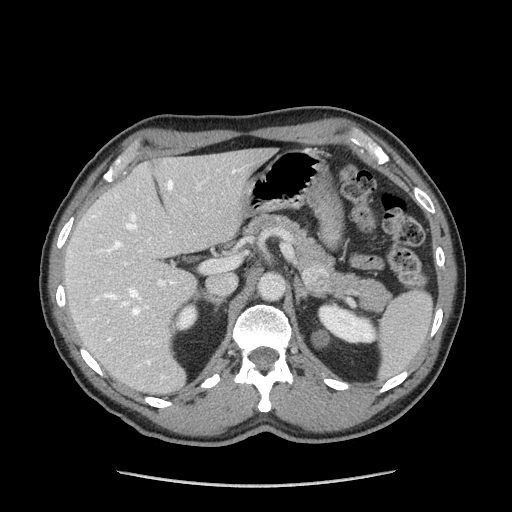

Abdomen; CT image; 512x512
Segmented structures:
- pancreas: box=[244, 215, 391, 311]
- pancreatic tumor: box=[303, 266, 329, 291]